Slice 94/155. Field of view 240 mm wide, 1.00 mm slice spacing. Brain.
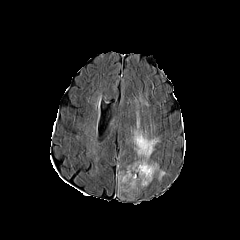
FLAIR MRI.
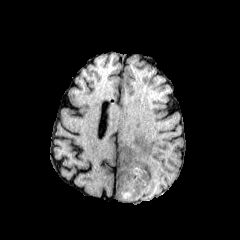
T1-weighted MR of the same slice.
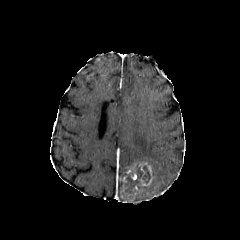
Same slice, post-contrast T1-weighted magnetic resonance.
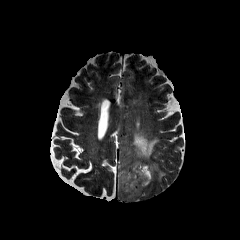
Same slice, T2-weighted MR image.
Segmented structures:
- non-enhancing tumor core: 142:166:150:182, 124:174:139:193
- enhancing tumor: 119:161:153:201
- edema: 131:110:166:180